Brain
FLAIR MR image.
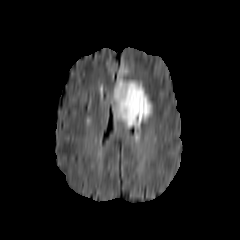
T1-weighted MR image.
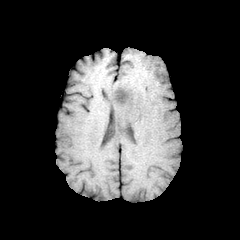
Post-contrast T1-weighted MRI.
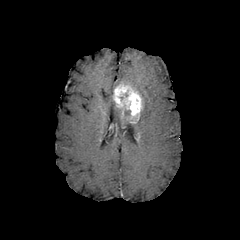
T2-weighted MR.
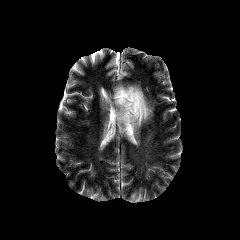
edema:
  - [x1=114, y1=66, x2=153, y2=138]
enhancing_tumor:
  - [x1=113, y1=84, x2=143, y2=122]